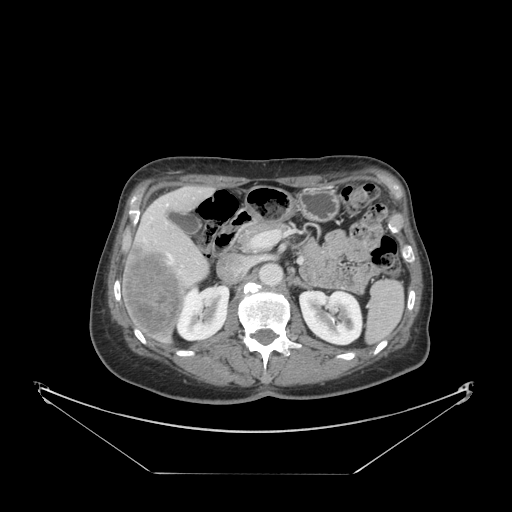
CT image; 512x512
The spleen is bounded by {"x1": 367, "y1": 281, "x2": 403, "y2": 342}.